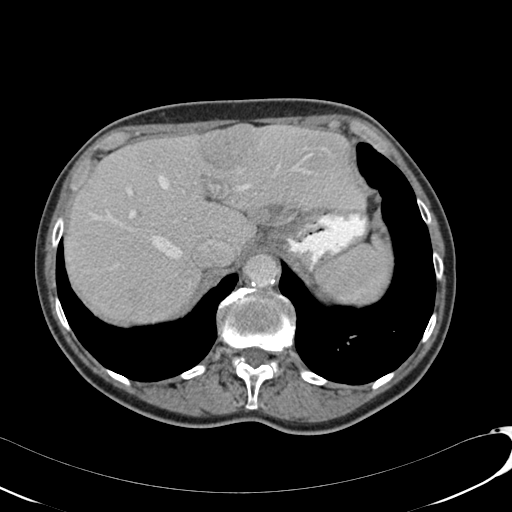 CT image
Liver: 65:124:365:322.
Focal liver lesion: 129:289:140:303, 199:125:258:169.